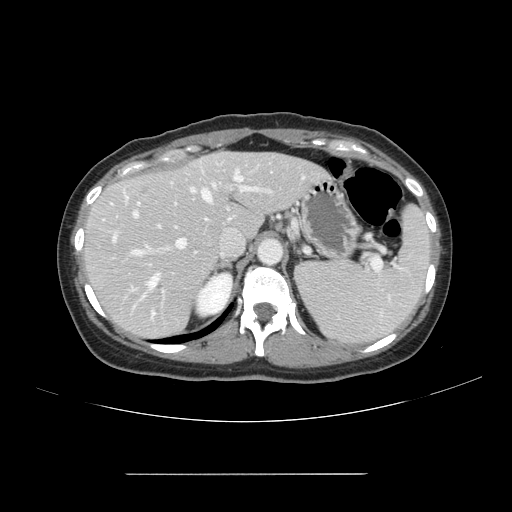
Liver. CT scan slice.
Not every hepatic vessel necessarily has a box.
15 hepatic vessel regions are bounded by 240 186 260 191, 133 211 137 216, 152 312 154 317, 125 195 127 200, 201 189 211 201, 113 235 116 241, 176 238 185 248, 234 169 242 181, 146 246 148 249, 147 273 159 288, 142 295 144 297, 190 188 194 191, 213 183 215 187, 133 250 144 254, 137 202 139 204.